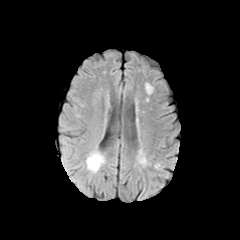
FLAIR MR.
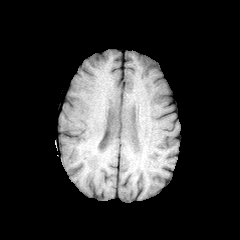
T1-weighted MR image.
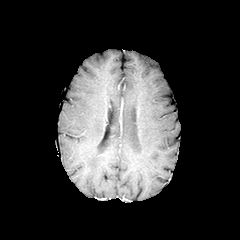
Post-contrast T1-weighted MRI of the same slice.
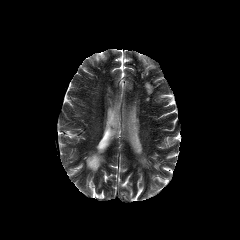
T2-weighted MRI.
Head
The edema lies within [86, 153, 103, 171].